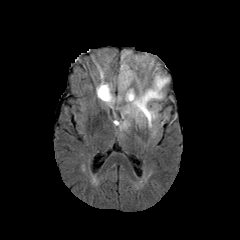
FLAIR MRI.
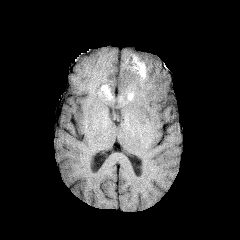
Same slice, T1-weighted MR image.
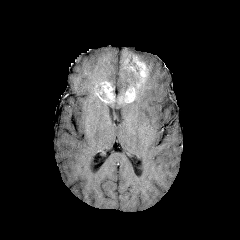
Post-contrast T1-weighted MR of the same slice.
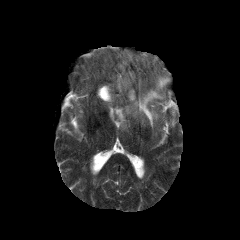
Same slice, T2-weighted MR.
Brain.
<segmentation>
  <edema>111 52 141 95, 119 72 169 129</edema>
  <enhancing_tumor>136 68 146 89, 124 87 136 102, 98 83 115 102</enhancing_tumor>
  <non-enhancing_tumor_core>112 90 126 102</non-enhancing_tumor_core>
</segmentation>